Computed tomography 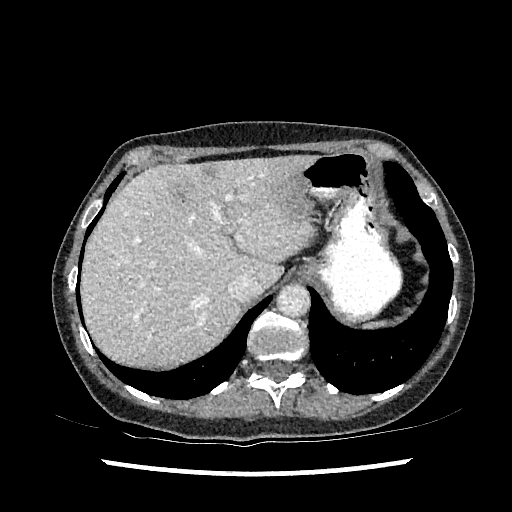

Liver: bounding box (80,155,318,365).
Liver lesion: bounding box (169,179,196,205), (273,167,306,215), (207,165,218,178).